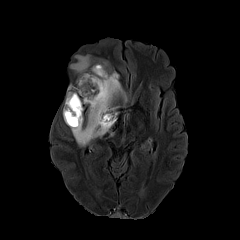
FLAIR MRI.
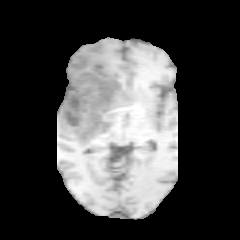
T1-weighted MR image.
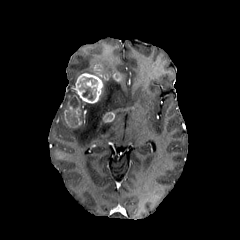
Post-contrast T1-weighted MR image.
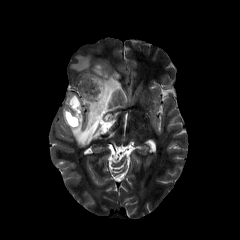
T2-weighted MRI of the same slice.
Enhancing tumor: bounding box region(102, 111, 114, 122); region(64, 95, 83, 127); region(76, 65, 108, 103).
Edema: bounding box region(65, 55, 127, 147).
Non-enhancing tumor core: bounding box region(78, 76, 97, 100).